Field of view 375x375 mm. 512x512 px. CT. 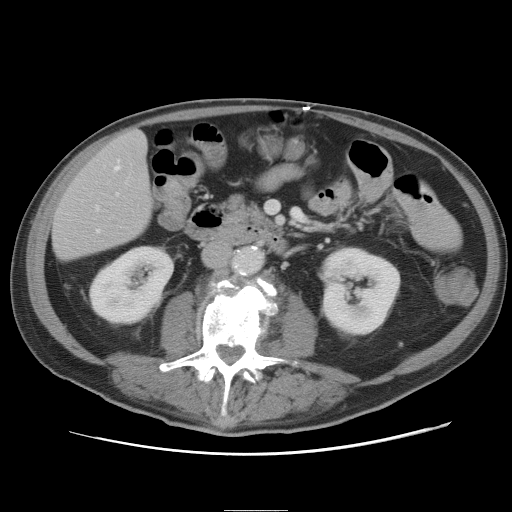 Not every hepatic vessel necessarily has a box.
4 hepatic vessel regions appear at (98, 230, 100, 232), (136, 131, 140, 132), (116, 160, 120, 170), (97, 207, 98, 208).